Slice 28/36, MRI slice, Medial temporal lobe 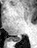

Posterior hippocampus = bbox=[12, 36, 22, 41].